512x512 | Field of view 418 mm wide, 3.00 mm slice spacing | CT
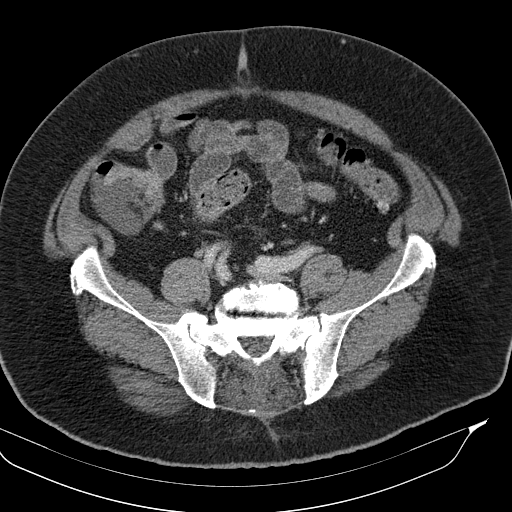 colon_tumor:
  - (104, 163, 162, 210)